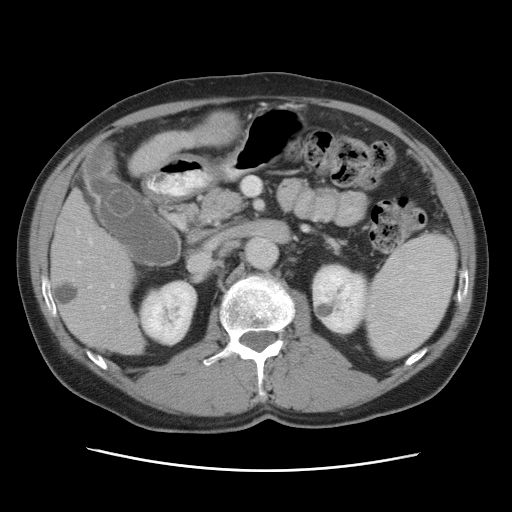
Liver, CT

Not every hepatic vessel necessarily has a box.
The liver tumor is bounded by (left=209, top=113, right=238, bottom=141). 5 hepatic vessel regions are bounded by (left=88, top=286, right=91, bottom=288), (left=102, top=306, right=104, bottom=308), (left=76, top=228, right=79, bottom=235), (left=77, top=261, right=80, bottom=265), (left=110, top=283, right=113, bottom=287).